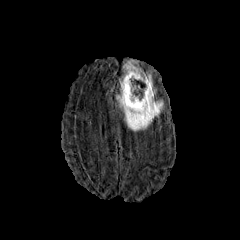
FLAIR MR.
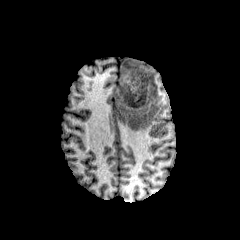
T1-weighted MR.
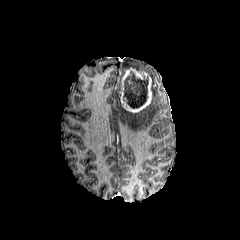
Same slice, post-contrast T1-weighted MRI.
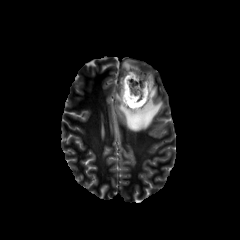
T2-weighted MR.
Image size 240x240, Brain
Edema = <bbox>115, 89, 163, 132</bbox>, <bbox>123, 60, 138, 69</bbox>.
Non-enhancing tumor core = <bbox>123, 74, 147, 108</bbox>.
Enhancing tumor = <bbox>120, 68, 152, 113</bbox>.